512x512. Slice 37 of 145. Computed tomography.

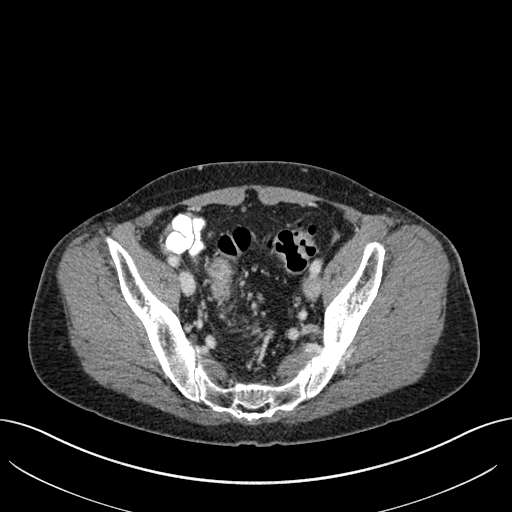
The colon tumor appears at x1=208, y1=259, x2=229, y2=294.